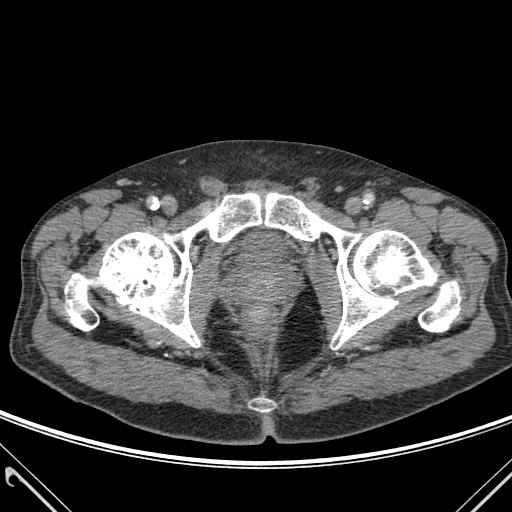

CT image. 3 bone regions appear at <bbox>418, 281, 460, 331</bbox>, <bbox>65, 193, 437, 348</bbox>, <bbox>257, 398, 269, 411</bbox>.